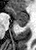 Hippocampus; MRI; Image size 36x50

{
  "posterior_hippocampus": [
    "bbox(17, 23, 27, 27)"
  ],
  "anterior_hippocampus": [
    "bbox(7, 7, 28, 22)"
  ]
}